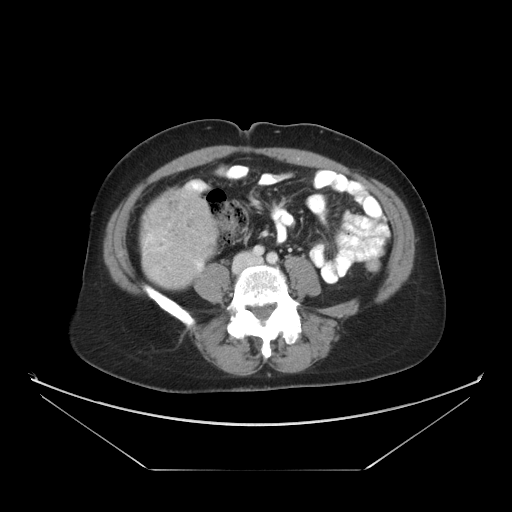
Computed tomography
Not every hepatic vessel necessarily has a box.
The liver tumor lies within box=[144, 191, 215, 287].